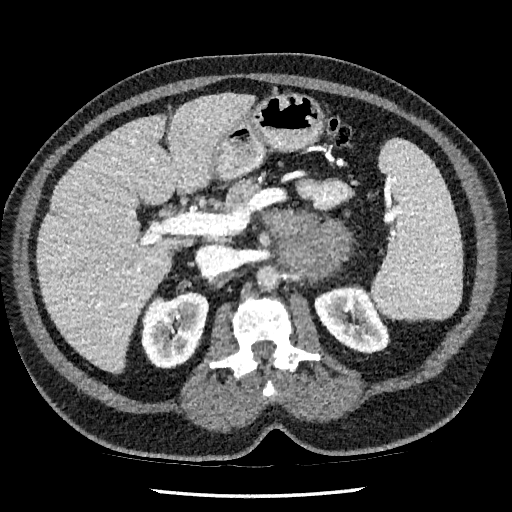

CT slice, Abdomen
The liver is located at x1=38, y1=94, x2=254, y2=371. 2 kidney regions are located at x1=142, y1=293, x2=207, y2=367; x1=315, y1=288, x2=387, y2=352.